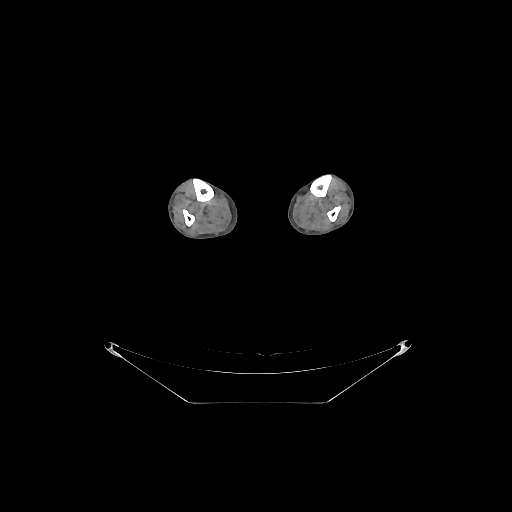

CT image; Image size 512x512

bone:
  - (327, 206, 340, 221)
  - (310, 175, 331, 196)
  - (183, 209, 194, 226)
  - (193, 179, 213, 201)